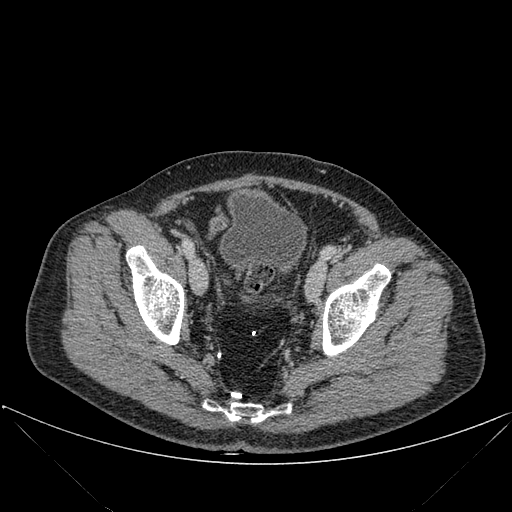

CT image. 512x512.

Segmented structures:
* urinary bladder: x1=240, y1=287, x2=259, y2=303; x1=219, y1=195, x2=306, y2=279
* bone: x1=126, y1=245, x2=183, y2=344; x1=323, y1=264, x2=390, y2=355; x1=203, y1=402, x2=291, y2=424